Field of view 400x400 mm, Magnetic resonance, 320x320 px
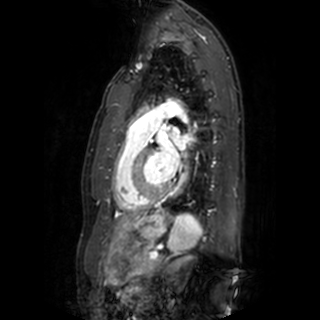 left atrium: (left=169, top=127, right=185, bottom=150), (left=156, top=132, right=178, bottom=178)